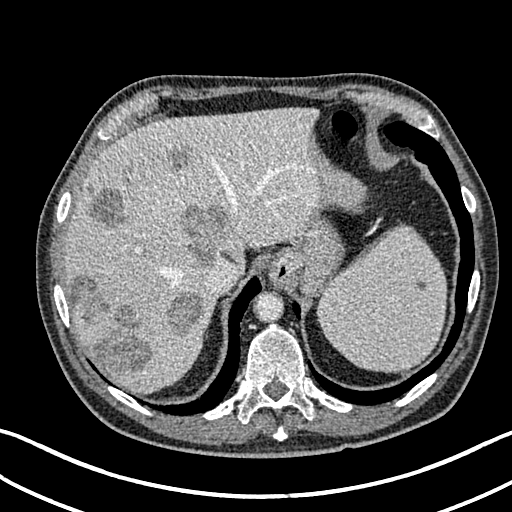

CT
2 liver regions are bounded by [65, 107, 362, 392], [72, 304, 118, 347]. 7 hepatic lesion regions are bounded by [68, 276, 151, 373], [168, 290, 203, 334], [168, 150, 192, 170], [89, 189, 126, 230], [88, 182, 95, 193], [181, 206, 234, 266], [113, 166, 132, 184].